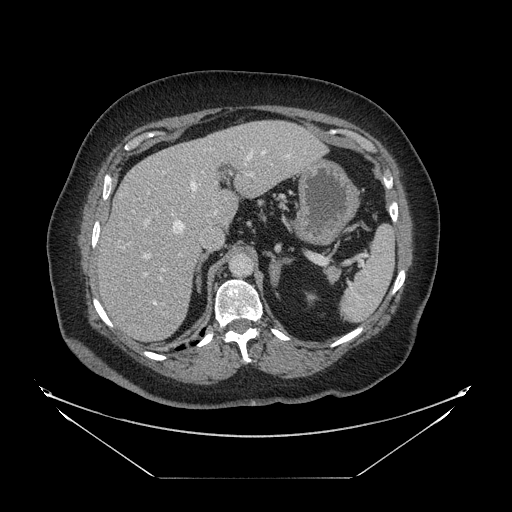
Abdomen; 512x512; CT slice
{"pancreas": ["l=325, t=264, r=340, b=282"]}